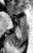 MR image; 33x53; Hippocampus

Posterior hippocampus at (9, 23, 26, 46).
Anterior hippocampus at (20, 15, 26, 22).